Brain.
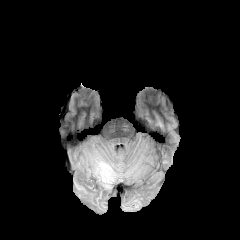
FLAIR MR image.
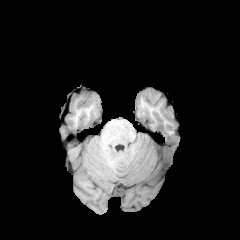
T1-weighted MR image.
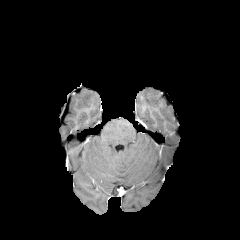
Same slice, post-contrast T1-weighted magnetic resonance.
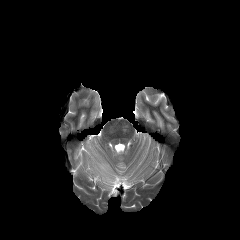
T2-weighted magnetic resonance.
The edema is located at bbox=[92, 153, 116, 187].